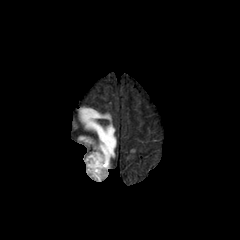
FLAIR MRI.
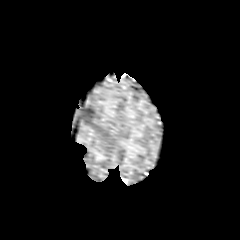
T1-weighted magnetic resonance.
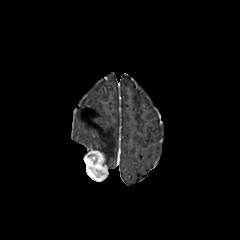
Post-contrast T1-weighted magnetic resonance.
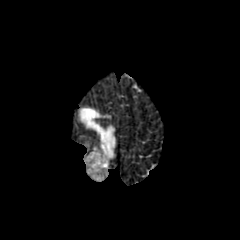
Same slice, T2-weighted MR.
Image size 240x240; Head
The enhancing tumor lies within box=[82, 142, 108, 181]. 2 edema regions are located at box=[79, 108, 116, 167]; box=[78, 136, 93, 142].